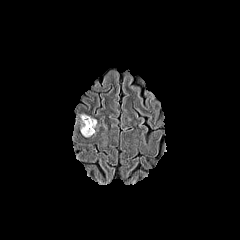
FLAIR magnetic resonance.
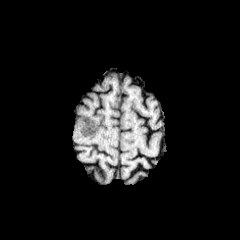
T1-weighted magnetic resonance.
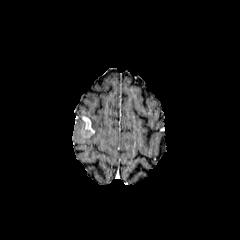
Same slice, post-contrast T1-weighted MR image.
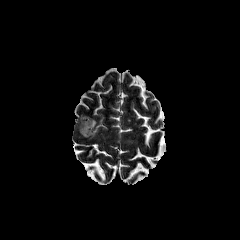
T2-weighted MR of the same slice.
non-enhancing tumor core: <bbox>80, 128, 94, 136</bbox> | enhancing tumor: <bbox>83, 117, 94, 132</bbox> | edema: <bbox>78, 114, 98, 134</bbox>, <bbox>76, 119, 84, 131</bbox>